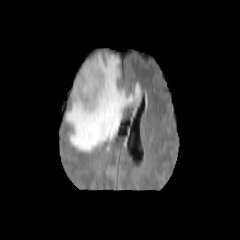
FLAIR magnetic resonance.
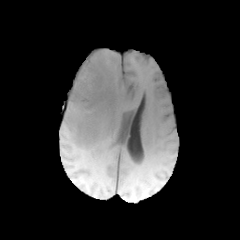
Same slice, T1-weighted MR.
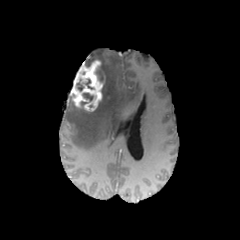
Same slice, post-contrast T1-weighted magnetic resonance.
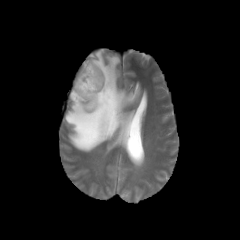
T2-weighted magnetic resonance of the same slice.
Findings:
- edema: l=65, t=50, r=141, b=151
- non-enhancing tumor core: l=96, t=62, r=105, b=83; l=82, t=93, r=93, b=101; l=101, t=84, r=106, b=100
- enhancing tumor: l=68, t=59, r=104, b=111